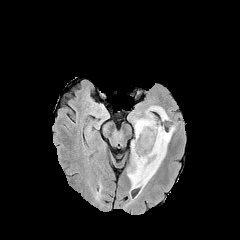
FLAIR MR image.
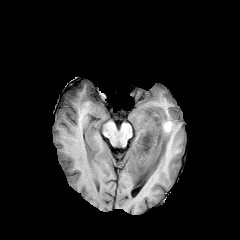
T1-weighted MRI.
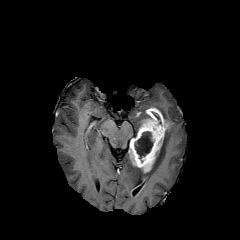
Post-contrast T1-weighted MRI of the same slice.
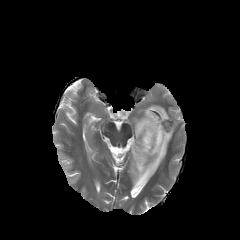
T2-weighted MR of the same slice.
Non-enhancing tumor core: bounding box [x1=138, y1=111, x2=152, y2=130], [x1=151, y1=111, x2=162, y2=126], [x1=134, y1=131, x2=154, y2=162].
Enhancing tumor: bounding box [x1=129, y1=108, x2=168, y2=172].
Edema: bounding box [x1=127, y1=125, x2=175, y2=190], [x1=129, y1=115, x2=140, y2=136], [x1=148, y1=105, x2=170, y2=120].